Image width 387 mm, Computed tomography, Slice index 334

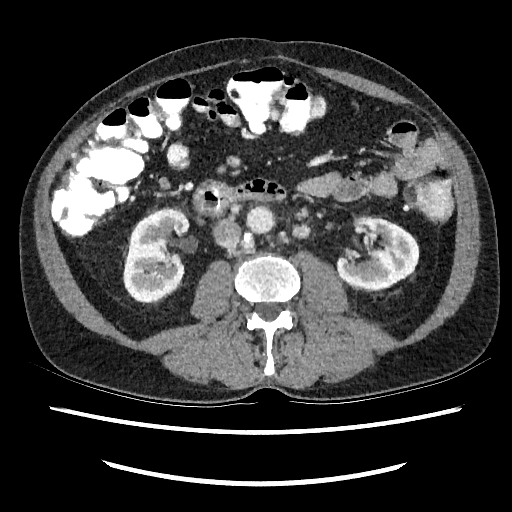 2 kidney regions are located at [338,218,418,289], [124,210,188,301].